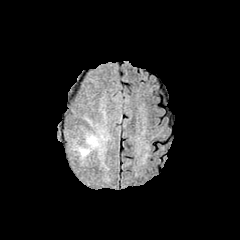
FLAIR MR.
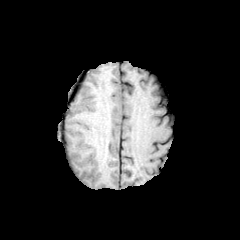
T1-weighted MR.
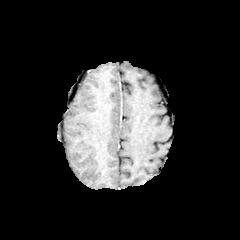
Same slice, post-contrast T1-weighted MR.
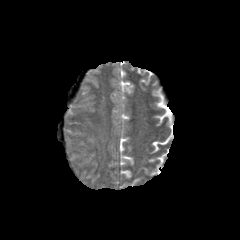
T2-weighted magnetic resonance.
Image size 240x240; Brain
The edema lies within (x1=79, y1=147, x2=93, y2=155).